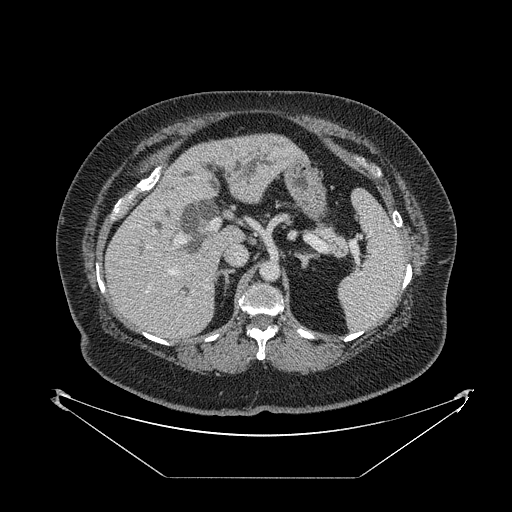

CT. pancreas: (313,222,348,256)